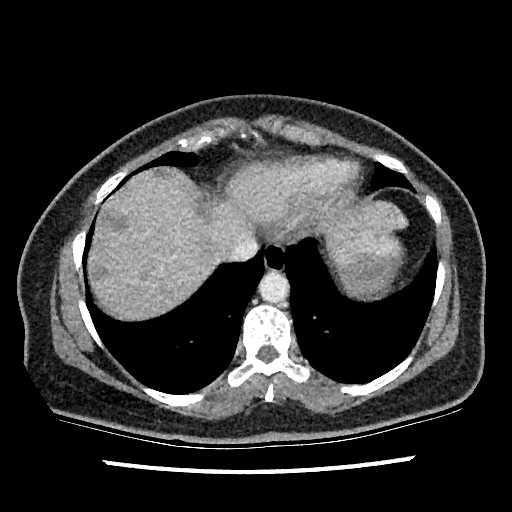

Image size 512x512. Computed tomography. Abdomen. 4 focal liver lesion regions appear at box=[196, 197, 210, 223]; box=[99, 211, 127, 230]; box=[154, 168, 170, 177]; box=[91, 266, 107, 280]. 2 liver regions appear at box=[89, 165, 295, 317]; box=[326, 203, 406, 245].